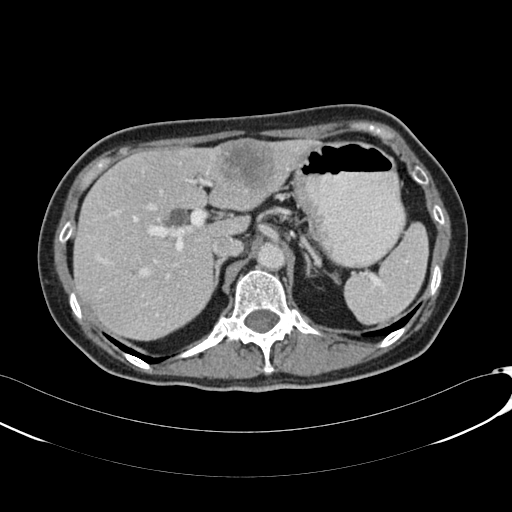 Liver. Computed tomography. Liver at x1=74, y1=140, x2=318, y2=339.
Focal liver lesion at x1=222, y1=142, x2=277, y2=188.